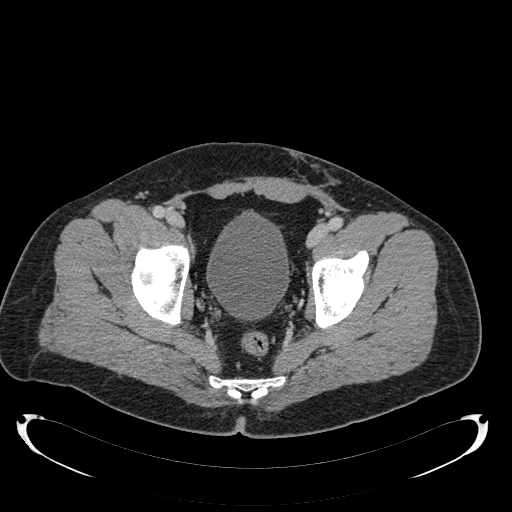

CT scan slice; Lower abdomen
Urinary bladder: bounding box 206:215:289:320.